512x512; Pelvis; CT
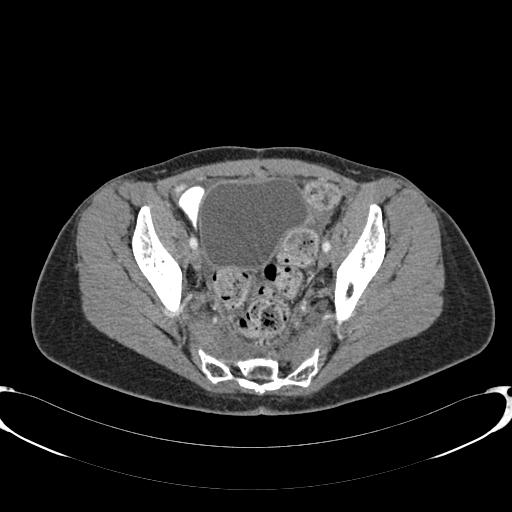
urinary bladder: [x1=201, y1=180, x2=306, y2=267]